Slice 53/155 | Head
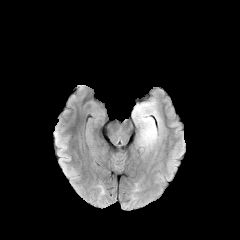
FLAIR MR.
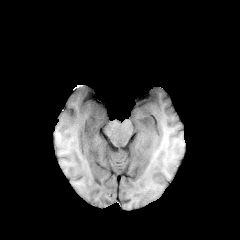
T1-weighted magnetic resonance of the same slice.
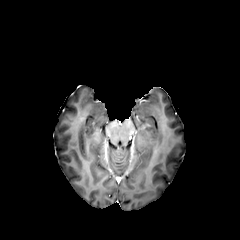
Post-contrast T1-weighted MR image of the same slice.
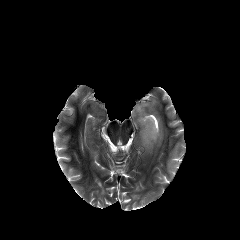
Same slice, T2-weighted MRI.
The edema appears at l=132, t=99, r=162, b=150.